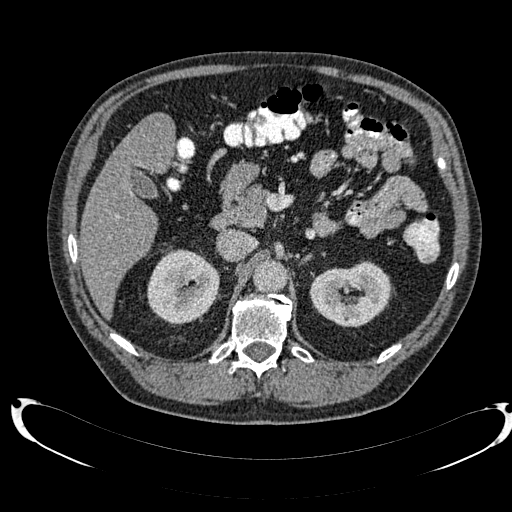

CT scan slice | Liver | Image size 512x512

2 kidney regions are located at region(310, 261, 391, 326); region(147, 249, 219, 323). The liver lesion is at region(149, 114, 172, 133). The liver is located at region(81, 116, 174, 318).